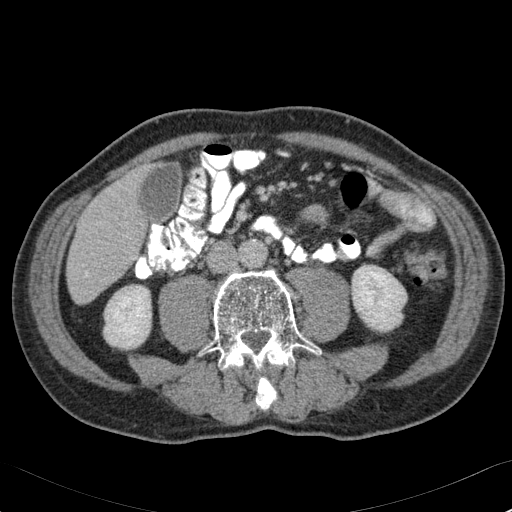 CT image, Abdomen

2 kidney regions are located at x1=104 y1=286 x2=151 y2=348, x1=352 y1=265 x2=406 y2=331. The liver lies within x1=67 y1=164 x2=146 y2=303.